CT image, Slice index 448 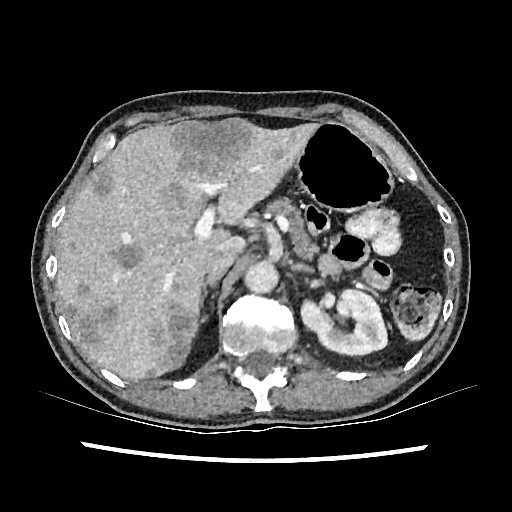
9 liver lesion regions are located at x1=113, y1=244, x2=143, y2=269; x1=77, y1=283, x2=89, y2=296; x1=147, y1=369, x2=155, y2=376; x1=151, y1=303, x2=195, y2=368; x1=65, y1=304, x2=118, y2=341; x1=92, y1=170, x2=111, y2=195; x1=270, y1=146, x2=285, y2=161; x1=161, y1=184, x2=185, y2=208; x1=168, y1=119, x2=256, y2=179. The kidney is bounded by x1=301, y1=290, x2=386, y2=358. The liver is located at x1=58, y1=124, x2=318, y2=379.